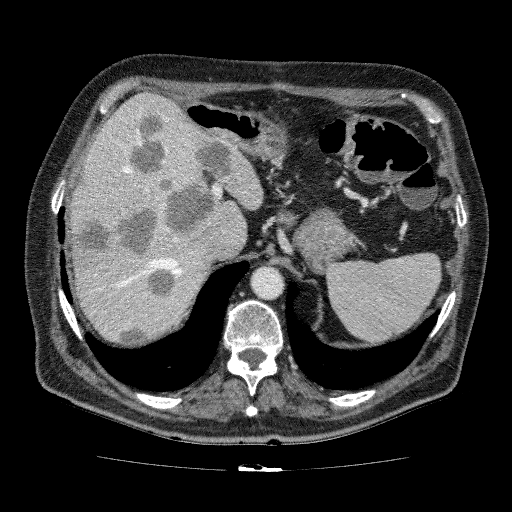 Abdomen; CT
Segmented structures:
* hepatic lesion: [x1=76, y1=156, x2=89, y2=191], [x1=126, y1=111, x2=166, y2=176], [x1=71, y1=204, x2=159, y2=271], [x1=144, y1=270, x2=177, y2=299], [x1=156, y1=137, x2=236, y2=236], [x1=116, y1=326, x2=152, y2=345]
* liver: [x1=210, y1=145, x2=263, y2=210], [x1=70, y1=92, x2=246, y2=343]